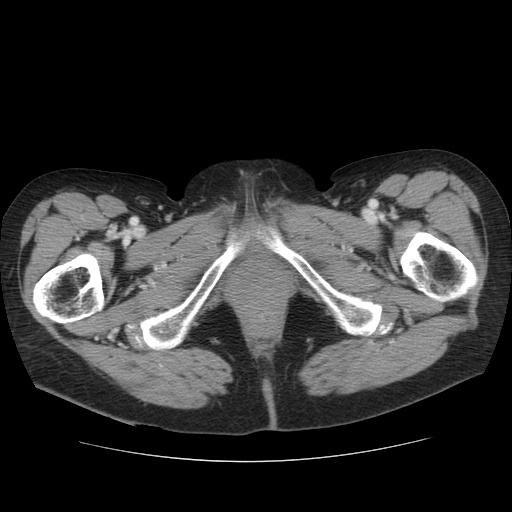 CT image

Bone = (left=129, top=222, right=389, bottom=351), (left=27, top=252, right=104, bottom=326), (left=398, top=230, right=477, bottom=303).